FLAIR MR image.
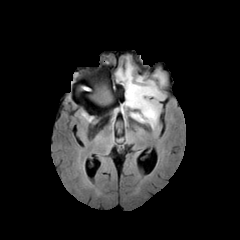
T1-weighted MR image.
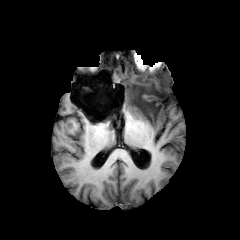
Post-contrast T1-weighted MR.
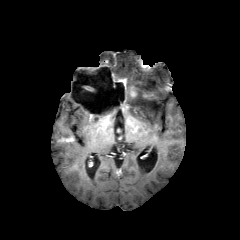
T2-weighted MR.
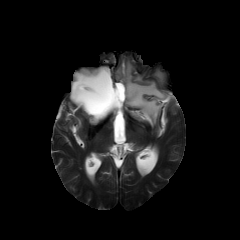
3 non-enhancing tumor core regions are bounded by rect(126, 128, 133, 140); rect(94, 86, 113, 104); rect(125, 79, 147, 116). The enhancing tumor appears at rect(118, 78, 137, 97). The edema appears at rect(115, 62, 165, 133).